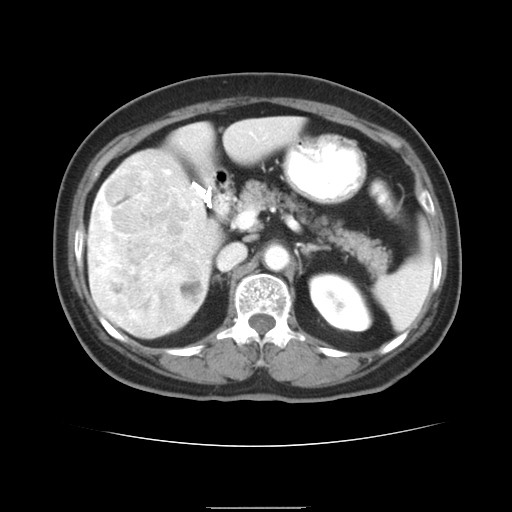

CT slice
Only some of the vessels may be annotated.
Annotated regions:
* liver tumor: (left=88, top=151, right=211, bottom=337)
* hepatic vessel: (left=250, top=133, right=251, bottom=134)